Image width 351 mm; Slice 524 of 588; Computed tomography 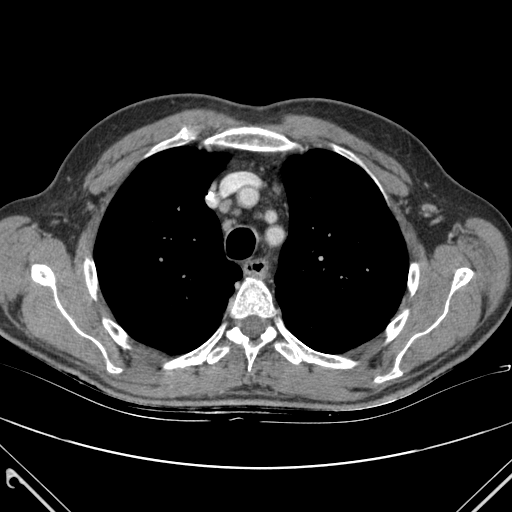 Segmented structures:
- bone: [164,326,228,368], [408,264,418,294], [103,319,128,347], [334,145,361,164], [275,321,355,368], [232,278,274,317], [450,268,472,294], [386,310,407,341], [205,127,294,150], [227,327,275,370], [31,264,121,372], [148,128,194,155], [375,301,448,382], [84,259,96,298]
- lung: [94,147,242,354], [275,149,408,353]